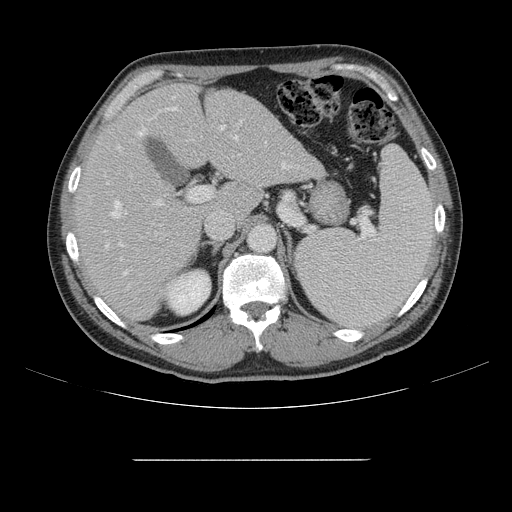

CT scan slice.

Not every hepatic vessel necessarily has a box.
[15/20] hepatic vessel: 119 242 123 245, 187 186 210 202, 156 200 162 205, 112 201 121 216, 235 135 237 139, 212 181 214 187, 168 107 177 110, 123 271 127 274, 138 127 146 135, 149 117 154 119, 282 163 291 168, 106 242 108 247, 220 125 224 129, 118 146 121 150, 235 122 240 126